Slice 96 of 155.
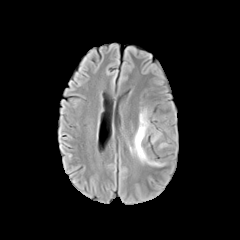
FLAIR MR image.
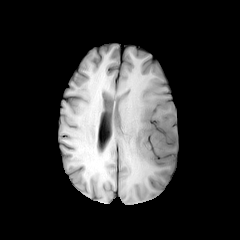
T1-weighted MRI.
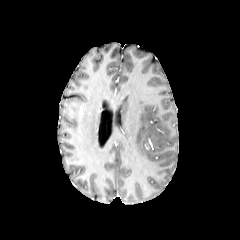
Same slice, post-contrast T1-weighted MR.
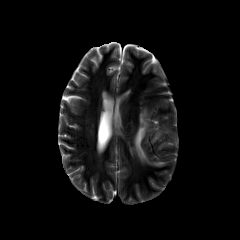
T2-weighted MRI of the same slice.
edema: x1=158 y1=139 x2=172 y2=149, x1=127 y1=106 x2=170 y2=166